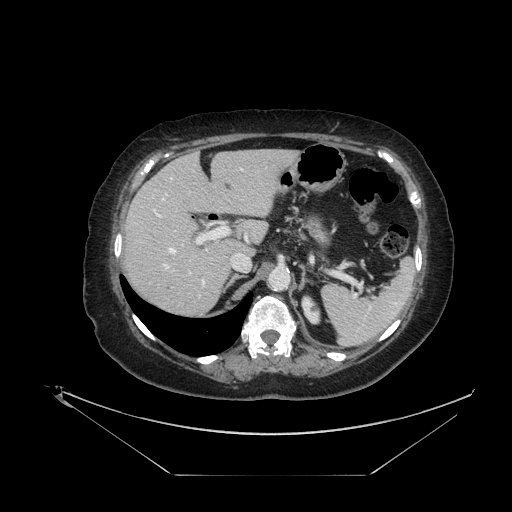
CT scan slice
pancreas:
  - x1=318 y1=253 x2=330 y2=262